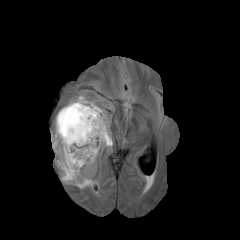
FLAIR MR.
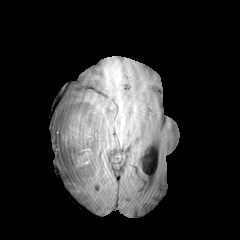
T1-weighted MR of the same slice.
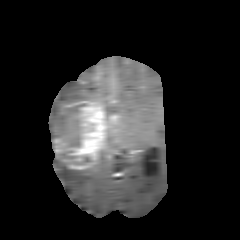
Post-contrast T1-weighted MR image.
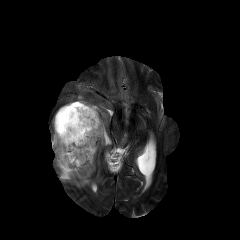
T2-weighted magnetic resonance.
Enhancing tumor: <box>53,101,108,169</box>.
Edema: <box>52,94,86,128</box>, <box>54,160,97,188</box>, <box>104,115,112,148</box>.
Non-enhancing tumor core: <box>53,104,84,138</box>, <box>55,154,73,169</box>.